512x512 px | Slice 25/45 | CT image 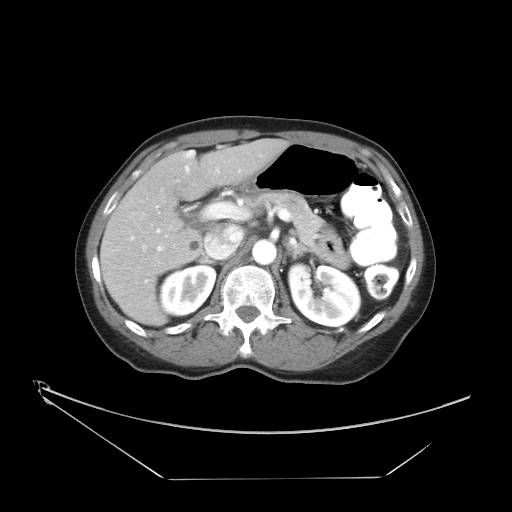

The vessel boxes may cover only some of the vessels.
11 hepatic vessel regions appear at bbox=[157, 246, 162, 250]; bbox=[176, 180, 178, 181]; bbox=[130, 236, 133, 239]; bbox=[206, 203, 242, 217]; bbox=[205, 230, 242, 254]; bbox=[216, 170, 219, 172]; bbox=[142, 246, 145, 250]; bbox=[145, 279, 147, 282]; bbox=[238, 170, 240, 171]; bbox=[157, 229, 159, 232]; bbox=[185, 167, 189, 171].